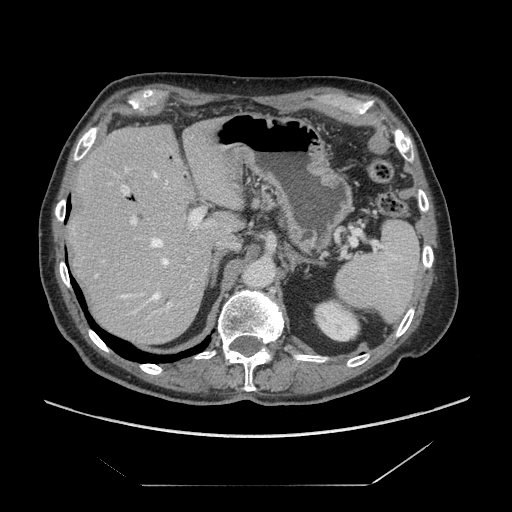
CT slice. 512x512 px.
pancreas: 249:193:263:210